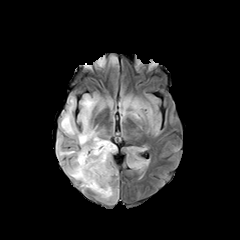
FLAIR MRI.
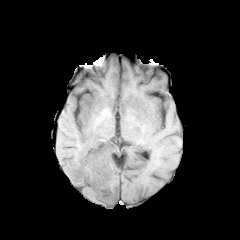
Same slice, T1-weighted MR.
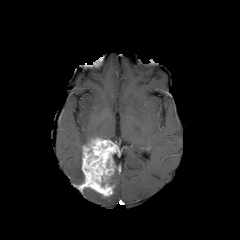
Post-contrast T1-weighted magnetic resonance.
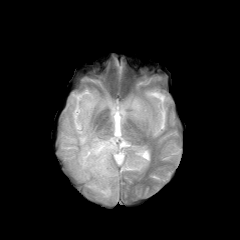
T2-weighted magnetic resonance.
Head; 240x240
Enhancing tumor = bbox(82, 137, 117, 197).
Non-enhancing tumor core = bbox(108, 160, 118, 186).
Edema = bbox(120, 97, 144, 119); bbox(57, 93, 107, 192); bbox(109, 189, 118, 201).